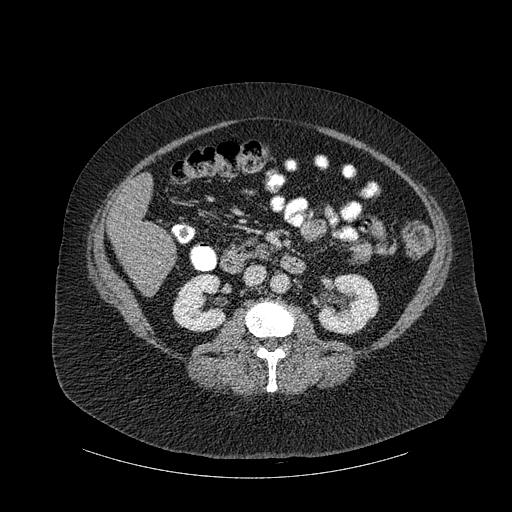 Liver. 512x512. CT image.
Annotated regions:
• kidney: l=173, t=274, r=224, b=330; l=319, t=275, r=377, b=333
• bone: l=245, t=302, r=295, b=337; l=255, t=346, r=286, b=391
• liver: l=108, t=174, r=177, b=292